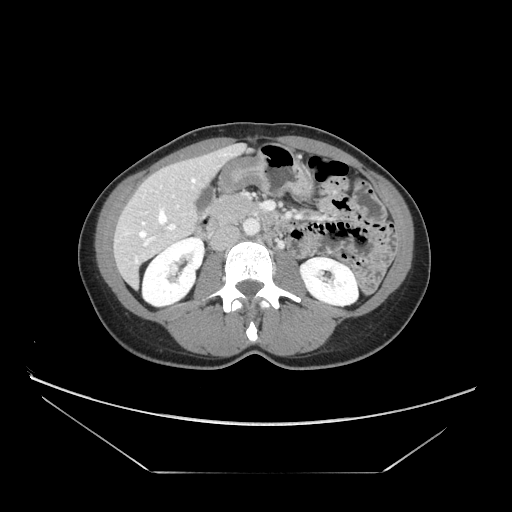
CT

• pancreas: <box>211,194,259,224</box>